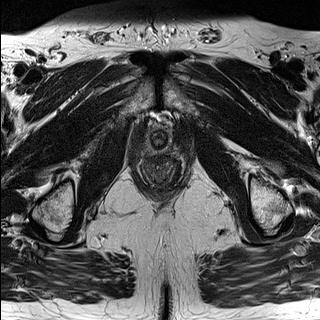
T2-weighted MR image.
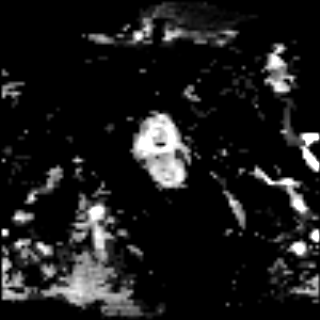
Same slice, ADC MRI.
320x320
The prostate transition zone lies within l=139, t=124, r=173, b=155.